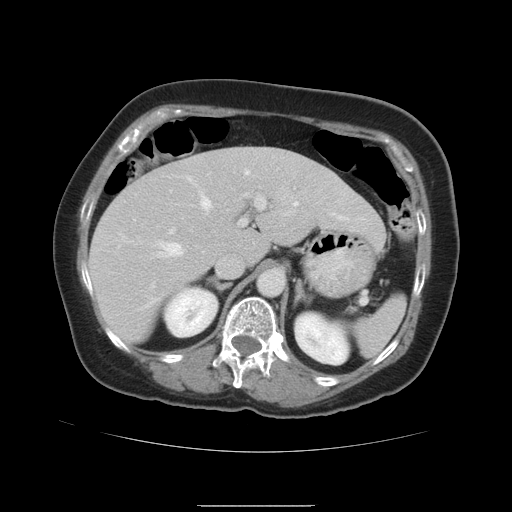
Abdomen, CT slice
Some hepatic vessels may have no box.
liver tumor: (279,202,306,225) | hepatic vessel: (239,218,246,225), (332,213,348,220), (201,193,211,211), (151,283,155,288), (156,241,184,257), (121,234,125,238), (170,227,176,232), (142,297,158,308), (246,170,249,174), (255,194,265,208), (296,202,298,203), (244,194,247,195), (187,176,194,183)